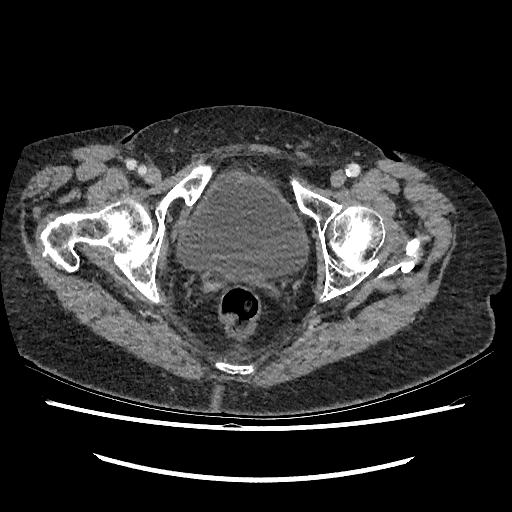 CT | 512x512 px | Lower abdomen
<segmentation>
  <urinary_bladder>[x1=175, y1=175, x2=308, y2=288]</urinary_bladder>
</segmentation>